240x240 | Brain
FLAIR MRI.
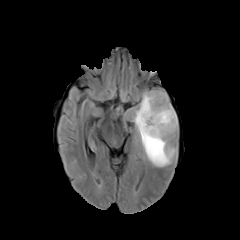
T1-weighted magnetic resonance.
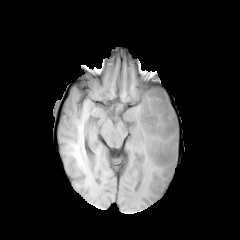
Post-contrast T1-weighted MR.
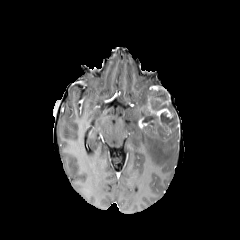
T2-weighted MR.
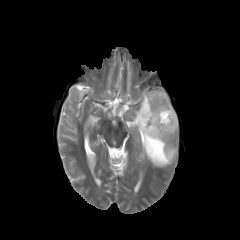
Enhancing tumor — (left=149, top=86, right=166, bottom=91), (left=138, top=118, right=147, bottom=128), (left=147, top=98, right=172, bottom=118).
Edema — (left=116, top=89, right=178, bottom=169).
Non-enhancing tumor core — (left=137, top=89, right=178, bottom=133).